Liver; Image size 512x512; Slice 572 of 624; Computed tomography

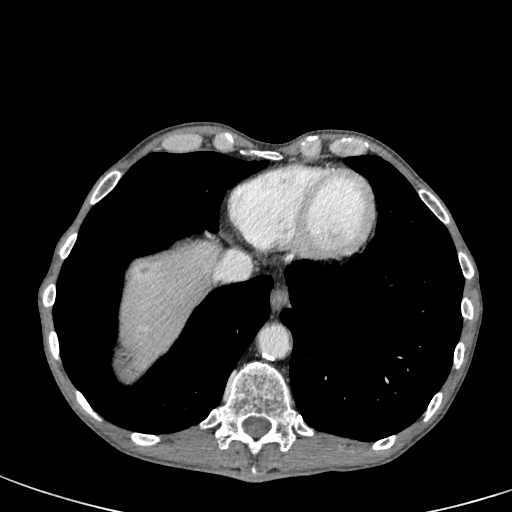
Findings:
* liver: box(120, 241, 220, 369)
* liver lesion: box(137, 262, 148, 274)